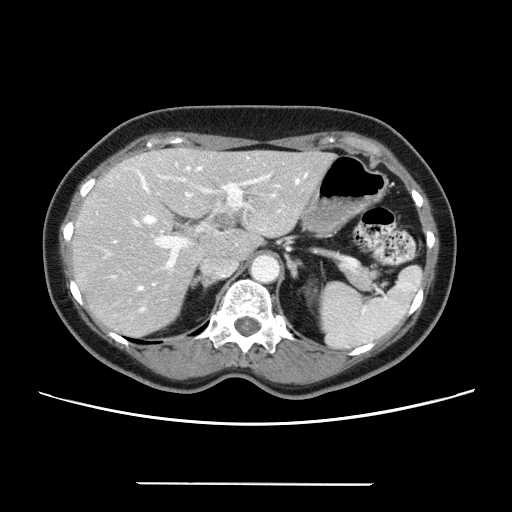
Liver. CT slice.

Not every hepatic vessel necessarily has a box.
Hepatic vessel at <box>248,180,256,182</box>, <box>145,216,154,222</box>, <box>157,236,185,268</box>, <box>225,184,242,205</box>, <box>296,179,298,182</box>, <box>142,178,146,187</box>, <box>198,168,200,169</box>, <box>139,287,141,289</box>.
Liver tumor at <box>214,215,231,226</box>.